Computed tomography. 512x512 px.

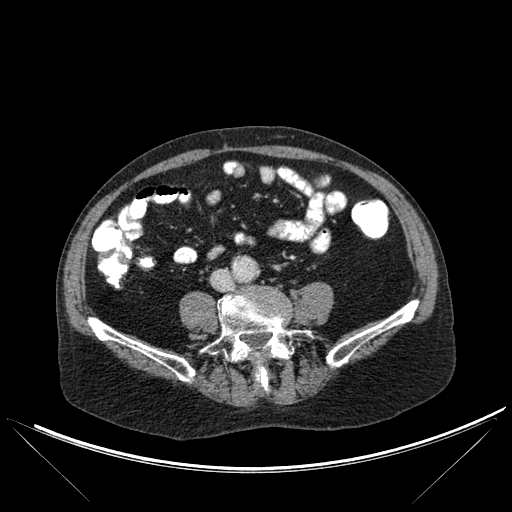
3 bone regions appear at left=88, top=317, right=194, bottom=381; left=212, top=292, right=300, bottom=390; left=326, top=300, right=418, bottom=366.